Brain; Image size 240x240
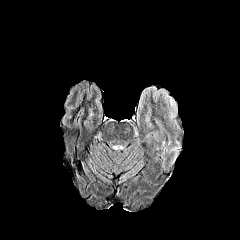
FLAIR MRI.
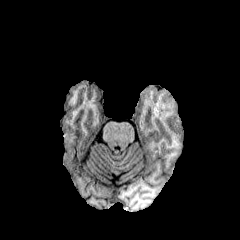
T1-weighted magnetic resonance of the same slice.
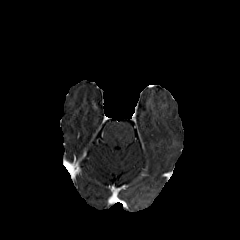
Post-contrast T1-weighted MR of the same slice.
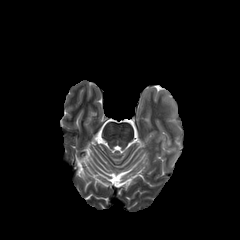
T2-weighted MR image.
2 edema regions are located at 170, 99, 177, 116; 161, 138, 180, 161.